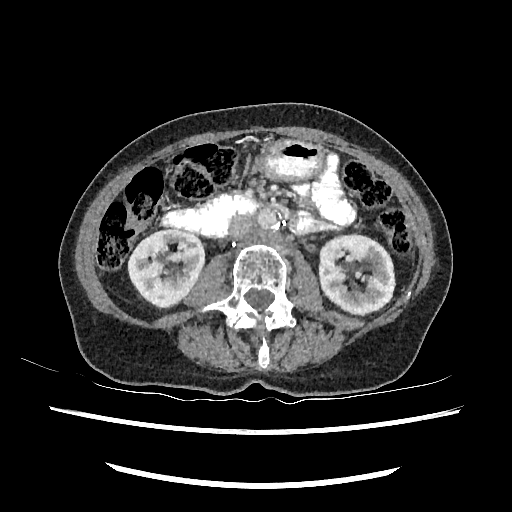 Abdomen. CT scan slice.
Kidney: bounding box 320 236 394 313, 128 228 204 306.